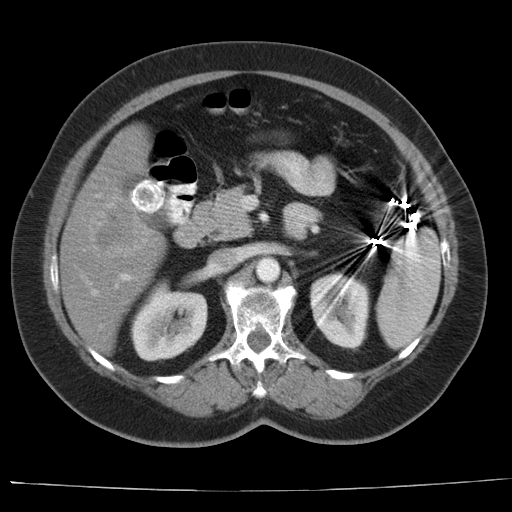

CT image, 512x512

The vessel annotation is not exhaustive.
- liver tumor: 89:200:148:256
- hepatic vessel: 121:274:128:280, 91:289:96:295